Field of view 37 mm wide, 1.00 mm slice spacing; MR image; Hippocampus; Slice 34 of 40
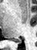
Annotated regions:
* posterior hippocampus: (left=15, top=40, right=20, bottom=43)